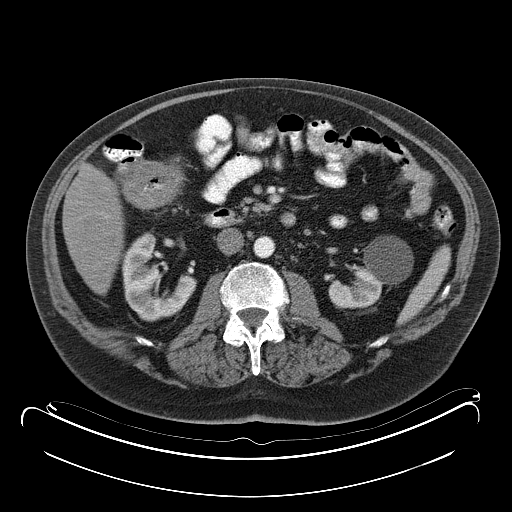 Image size 512x512; CT
• colon tumor: (123, 161, 182, 208)